Field of view 344 mm wide, 1.00 mm slice spacing, CT scan slice 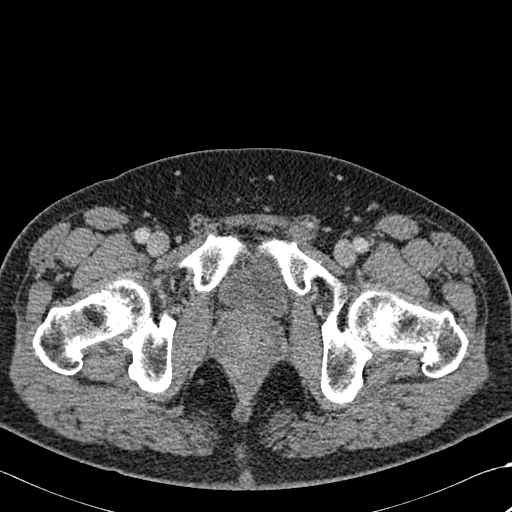
4 bone regions are located at 260,240,339,294; 180,235,243,291; 33,279,175,392; 321,290,467,403.